Image size 512x512, CT slice, Abdomen

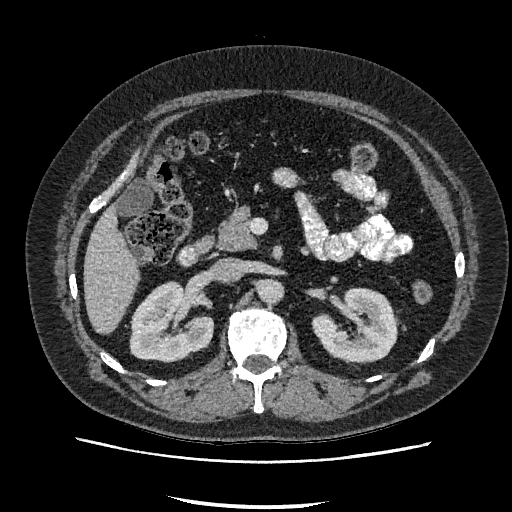 The liver is located at region(83, 205, 139, 332). 2 kidney regions are located at region(314, 289, 396, 361); region(131, 283, 212, 360).